Slice 79 of 94, Abdomen, CT scan slice, Image width 400 mm
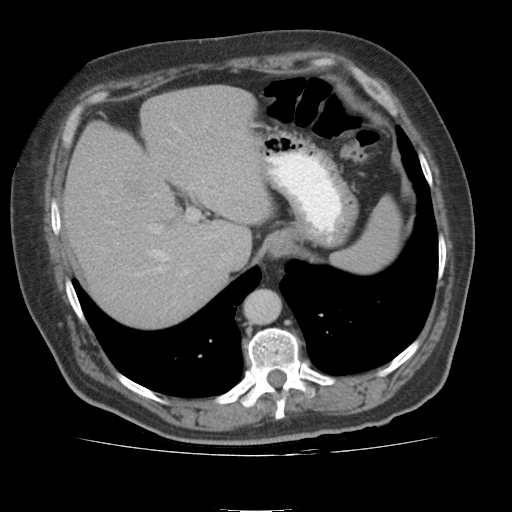

Findings:
• focal liver lesion: box(125, 178, 151, 198)
• liver: box(66, 88, 269, 326)